CT, Abdomen, Slice 127/132 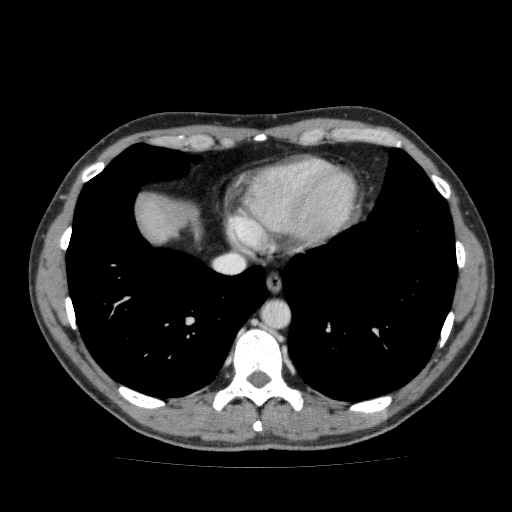 liver:
  - [134,192,192,244]